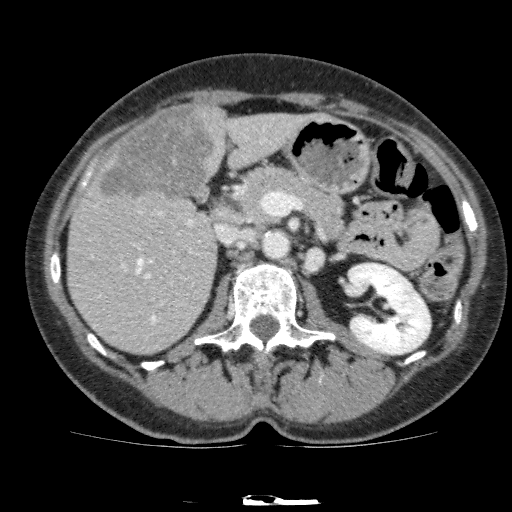

CT. Image size 512x512.
liver:
  - [66,106,322,356]
liver_lesion:
  - [96,107,217,201]
kidney:
  - [348,263,430,353]